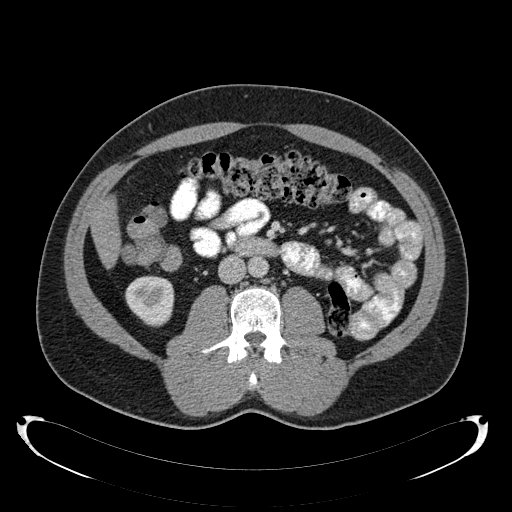

CT scan slice, 512x512, Abdomen
{
  "liver": [
    "91 198 119 266"
  ],
  "kidney": [
    "126 277 173 325"
  ]
}